FLAIR MRI.
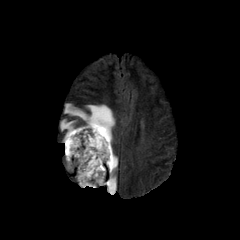
T1-weighted MR.
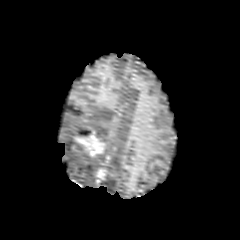
Post-contrast T1-weighted MRI.
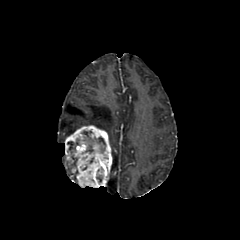
T2-weighted MRI.
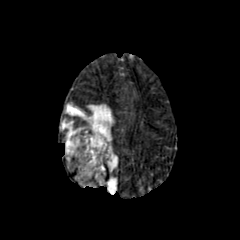
Brain | 240x240
Enhancing tumor: <bbox>63, 124, 112, 187</bbox>.
Edema: <bbox>64, 103, 114, 143</bbox>, <bbox>60, 119, 76, 135</bbox>, <bbox>106, 151, 117, 194</bbox>.